Brain. Image size 240x240. Slice 123/155.
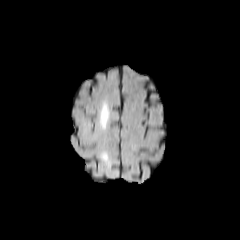
FLAIR magnetic resonance.
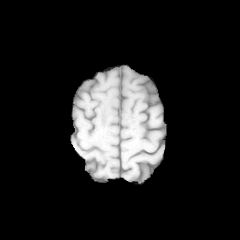
Same slice, T1-weighted MR.
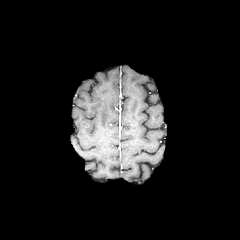
Post-contrast T1-weighted MR image of the same slice.
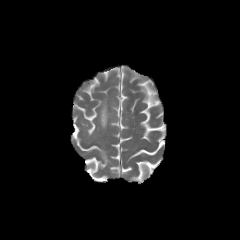
Same slice, T2-weighted MRI.
2 edema regions are located at (100, 102, 108, 128), (101, 151, 107, 161).